Head
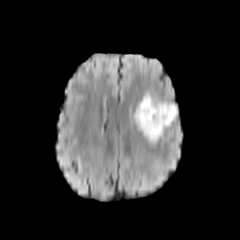
FLAIR magnetic resonance.
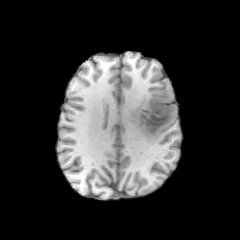
T1-weighted MR image.
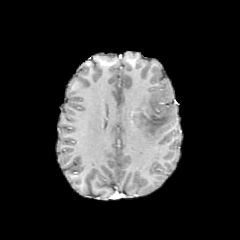
Post-contrast T1-weighted MR image.
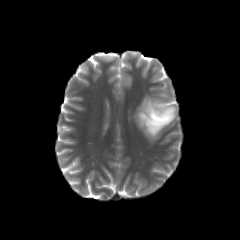
Same slice, T2-weighted magnetic resonance.
Annotated regions:
* non-enhancing tumor core: 140, 90, 174, 133
* edema: 133, 93, 177, 143